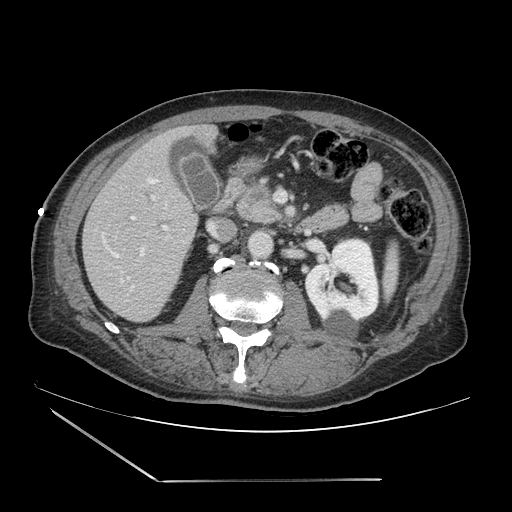 CT image

Pancreas — (239, 187, 281, 223).
Pancreatic tumor — (247, 185, 269, 201).